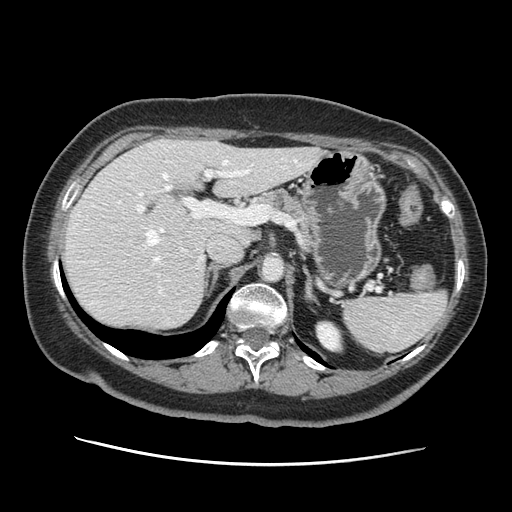

Computed tomography, Abdomen
spleen:
  - (343, 290, 447, 351)